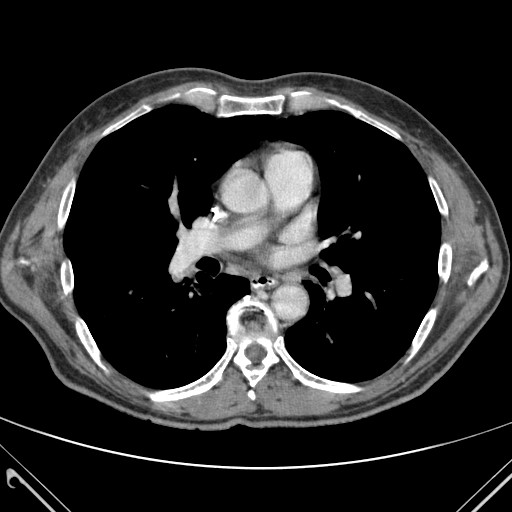 Computed tomography
<segmentation>
  <lung>[64,105,440,388]</lung>
  <bone>[438,244,451,280], [430,179,447,214], [76,320,104,368], [328,100,398,137], [468,260,487,284], [61,263,73,293], [150,296,359,401], [58,182,74,230], [410,310,435,357], [104,106,149,134], [189,88,310,116]</bone>
</segmentation>